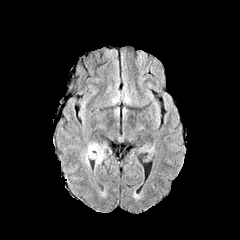
FLAIR MR image.
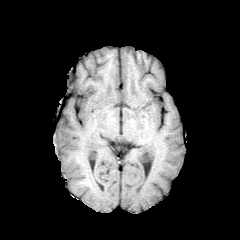
T1-weighted MR image.
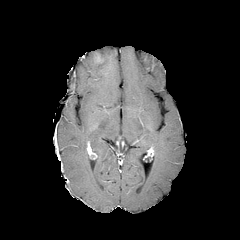
Post-contrast T1-weighted MR of the same slice.
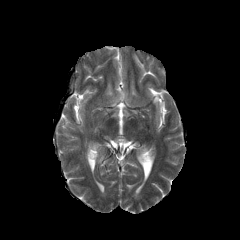
T2-weighted MR image.
Head
Edema — region(80, 148, 90, 169); region(90, 141, 109, 168).